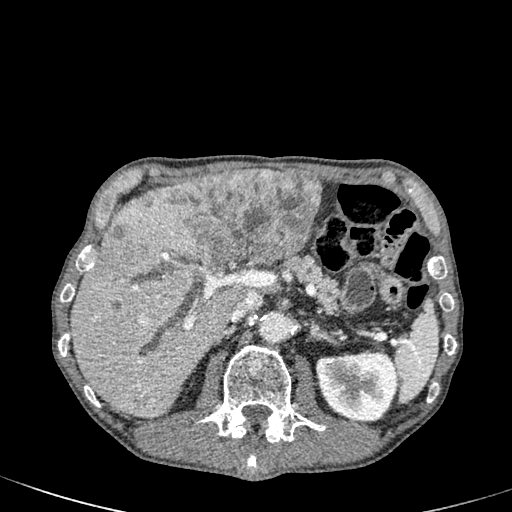

CT
Liver lesion: bounding box {"x1": 134, "y1": 395, "x2": 147, "y2": 407}, {"x1": 144, "y1": 197, "x2": 151, "y2": 206}, {"x1": 110, "y1": 226, "x2": 124, "y2": 238}, {"x1": 166, "y1": 169, "x2": 320, "y2": 270}.
Kidney: bounding box {"x1": 315, "y1": 353, "x2": 400, "y2": 420}.
Liver: bounding box {"x1": 71, "y1": 183, "x2": 248, "y2": 416}.